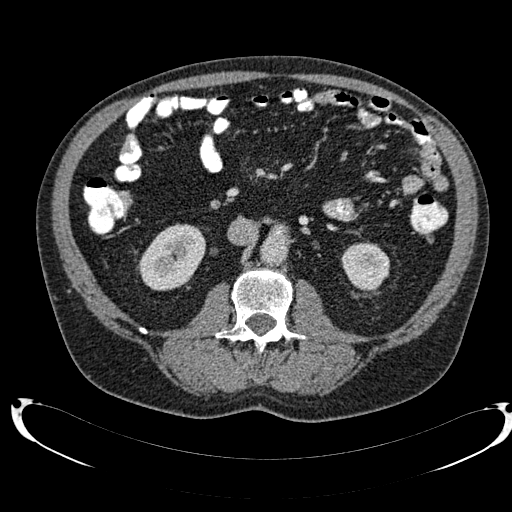
Computed tomography

{
  "kidney": [
    "(x1=342, y1=243, x2=389, y2=290)",
    "(x1=138, y1=224, x2=205, y2=290)"
  ]
}